Slice 303/696, CT image
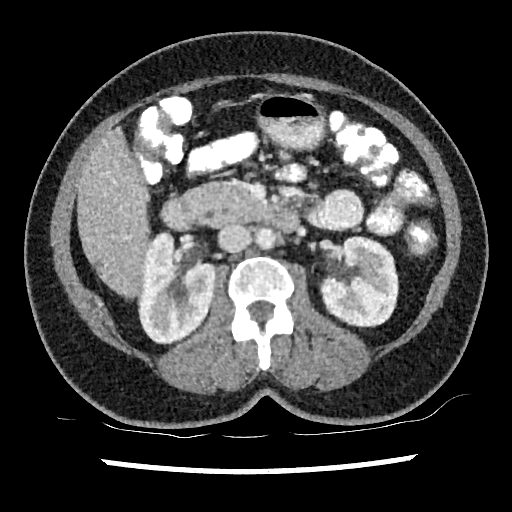

Kidney — (140,234,214,342), (319,237,397,325).
Liver — (77,127,149,295).